FLAIR MR.
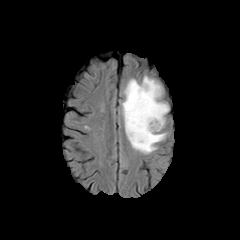
T1-weighted MR.
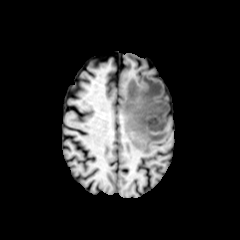
Post-contrast T1-weighted MR image.
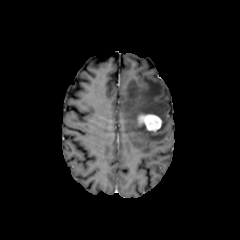
T2-weighted MRI.
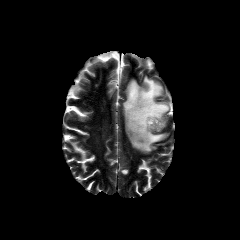
Brain
The enhancing tumor is bounded by [x1=137, y1=114, x2=161, y2=131]. The edema is bounded by [x1=122, y1=76, x2=169, y2=153].